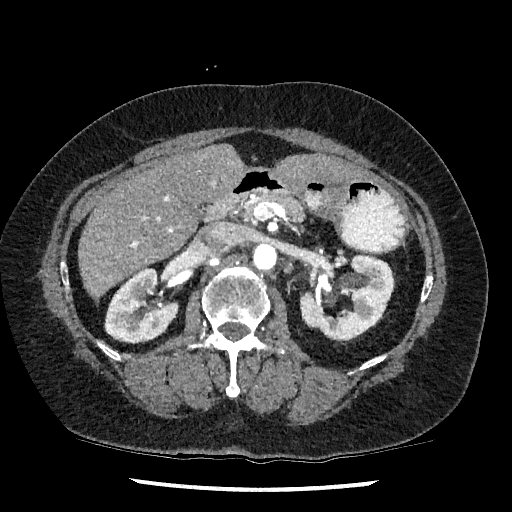 CT scan slice.

Liver — (275,156,369,184), (78,144,244,297).
Kidney — (105,261,187,342), (301,255,393,339).